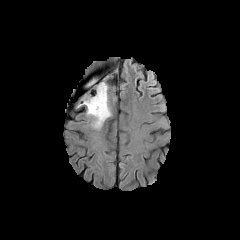
FLAIR MR image.
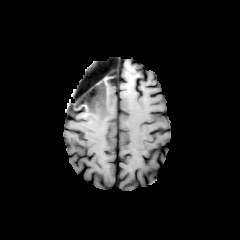
Same slice, T1-weighted MR image.
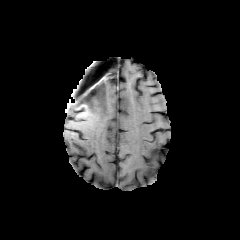
Post-contrast T1-weighted MR image.
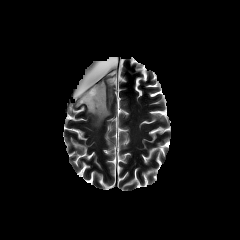
T2-weighted magnetic resonance of the same slice.
240x240 px, Brain
Non-enhancing tumor core = 84, 86, 97, 100.
Edema = 86, 77, 97, 89; 81, 82, 111, 128.